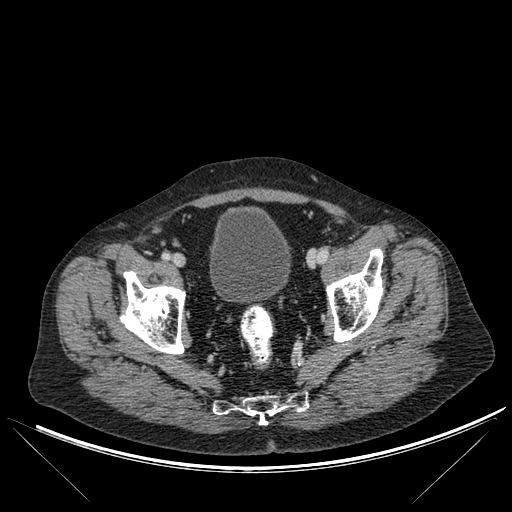

Computed tomography. Pelvis.

urinary_bladder:
  - 209,206,290,303
bone:
  - 120,271,185,354
  - 326,249,382,342
  - 213,395,308,424